Image size 512x512 | CT image | Liver | Field of view 400 mm wide, 0.80 mm slice spacing
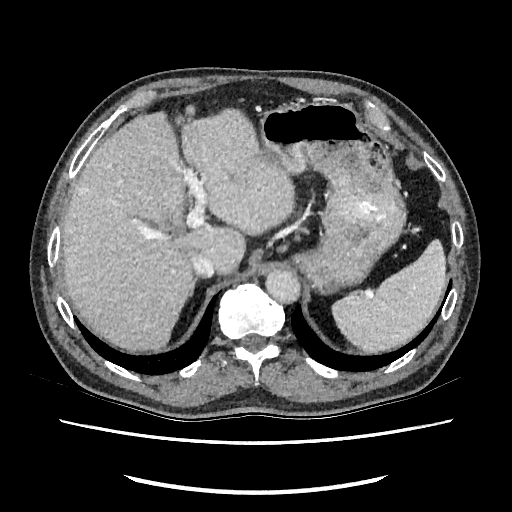

liver:
  - region(62, 113, 243, 348)
  - region(182, 111, 292, 233)